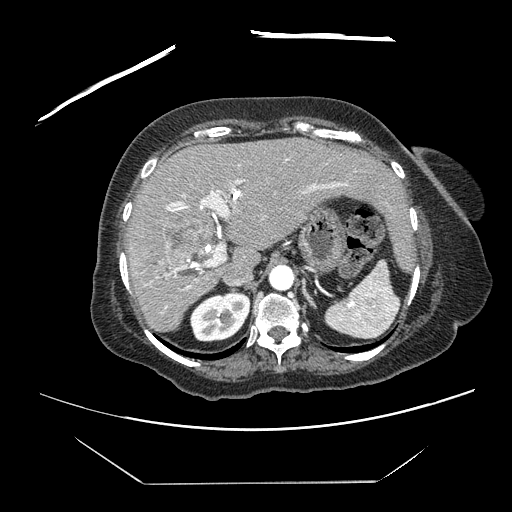
CT
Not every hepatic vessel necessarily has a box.
* liver tumor: bbox(166, 216, 208, 264)
* hepatic vessel: bbox(302, 183, 346, 193); bbox(181, 266, 184, 267); bbox(166, 201, 187, 210); bbox(237, 180, 240, 182); bbox(205, 244, 224, 265); bbox(199, 191, 228, 216); bbox(190, 263, 196, 267); bbox(182, 194, 184, 196); bbox(173, 268, 179, 271); bbox(218, 226, 220, 229)